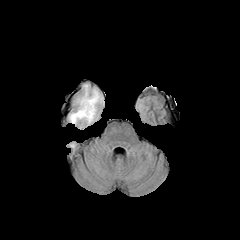
FLAIR magnetic resonance.
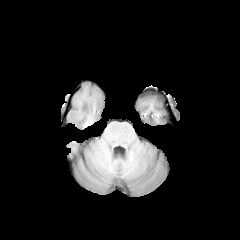
T1-weighted magnetic resonance.
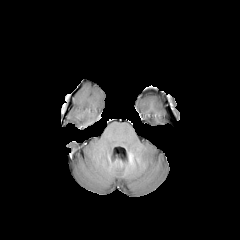
Post-contrast T1-weighted MRI of the same slice.
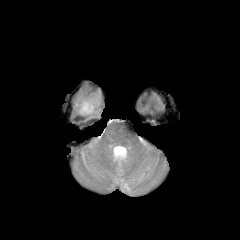
Same slice, T2-weighted magnetic resonance.
Image size 240x240. Brain.
Edema: bounding box [x1=69, y1=88, x2=101, y2=127].